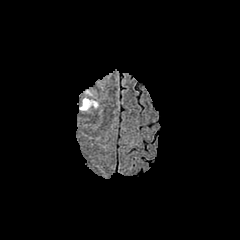
FLAIR MRI.
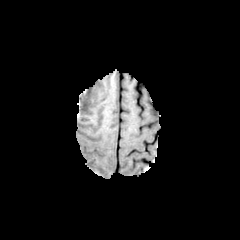
T1-weighted MR of the same slice.
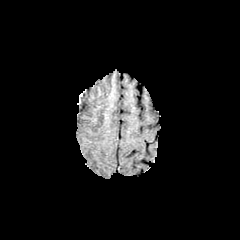
Same slice, post-contrast T1-weighted MR.
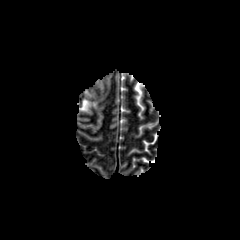
Same slice, T2-weighted magnetic resonance.
240x240, Brain
Edema at rect(80, 92, 98, 111).